Slice 67 of 155. 240x240 px. Brain.
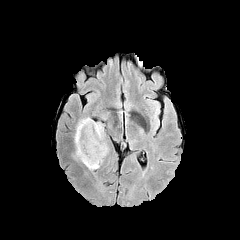
FLAIR MRI.
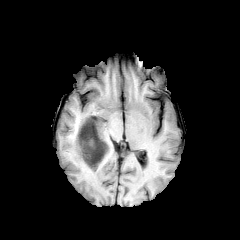
T1-weighted MR.
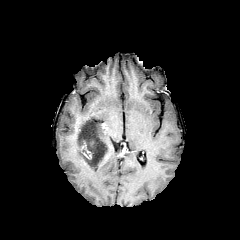
Post-contrast T1-weighted MRI of the same slice.
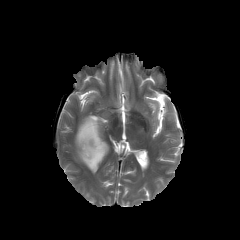
T2-weighted MRI.
Non-enhancing tumor core: bounding box [x1=78, y1=119, x2=106, y2=165].
Enhancing tumor: bounding box [x1=80, y1=140, x2=91, y2=158].
Edema: bounding box [x1=150, y1=102, x2=157, y2=113], [x1=74, y1=117, x2=109, y2=171].